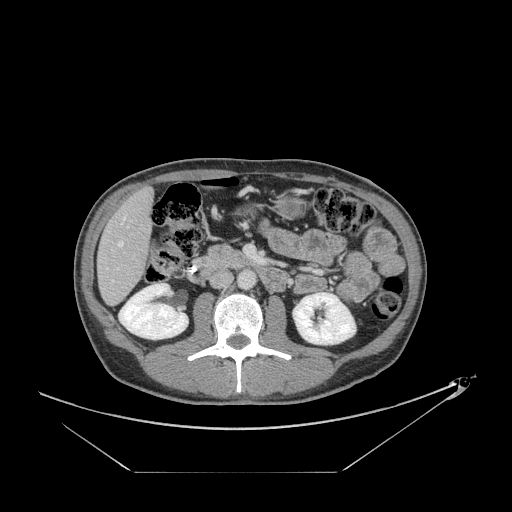

Computed tomography

Annotated regions:
* pancreas: bbox=[210, 245, 240, 266]